Slice 133/155 | 240x240 px
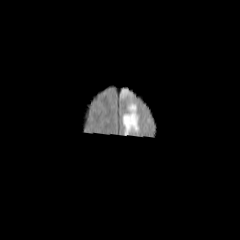
FLAIR MR.
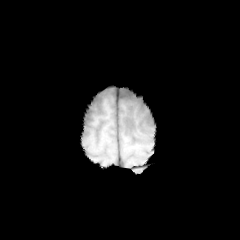
T1-weighted MR image.
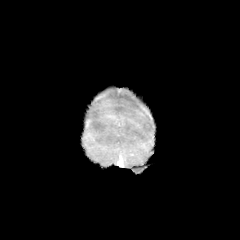
Same slice, post-contrast T1-weighted magnetic resonance.
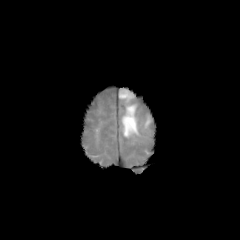
T2-weighted MR image of the same slice.
<segmentation>
  <edema>{"x1": 121, "y1": 104, "x2": 139, "y2": 137}, {"x1": 118, "y1": 88, "x2": 134, "y2": 100}</edema>
</segmentation>